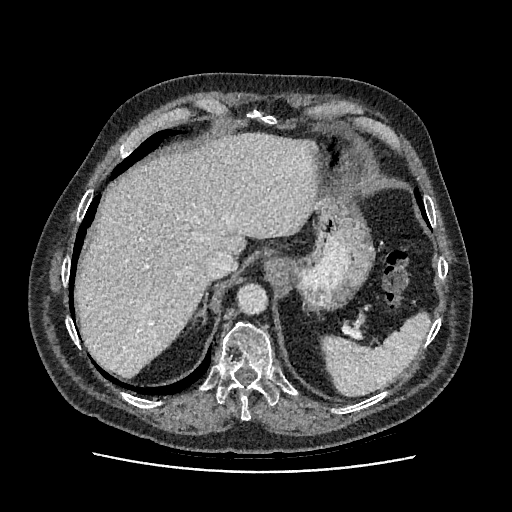 Abdomen, CT slice

- liver: (76,133,317,377)